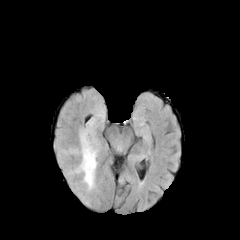
FLAIR MR.
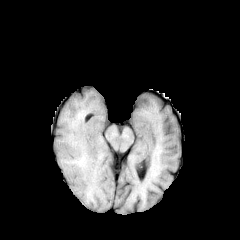
T1-weighted MR.
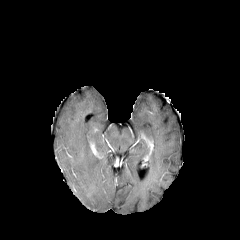
Same slice, post-contrast T1-weighted MR.
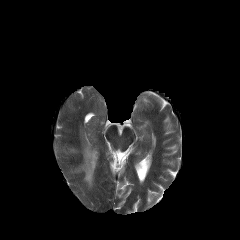
T2-weighted MR.
240x240 px | Head
{
  "edema": [
    "x1=80, y1=135, x2=96, y2=188"
  ]
}